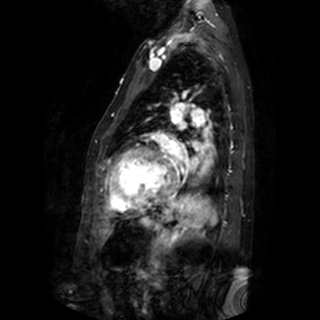 Magnetic resonance. Heart. {
  "left_atrium": [
    "(167, 143, 181, 159)",
    "(171, 110, 181, 122)"
  ]
}